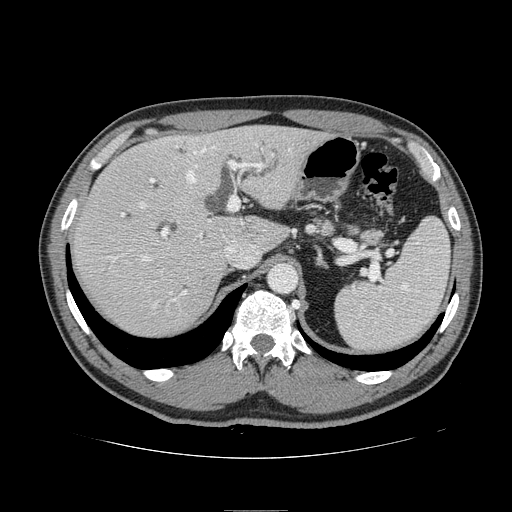
Computed tomography
pancreas:
  - [346, 225, 382, 245]
  - [315, 218, 334, 234]